Field of view 411x411 mm | Liver | Computed tomography | Image size 512x512 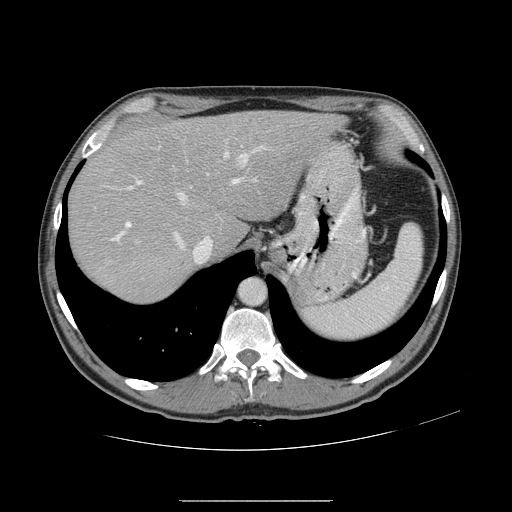
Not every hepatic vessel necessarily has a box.
11 hepatic vessel regions are located at (196, 236, 211, 248), (129, 187, 132, 188), (258, 146, 264, 149), (110, 232, 124, 240), (239, 153, 249, 164), (136, 179, 141, 184), (230, 179, 239, 183), (178, 193, 186, 203), (224, 150, 228, 156), (125, 222, 130, 227), (173, 233, 183, 248).